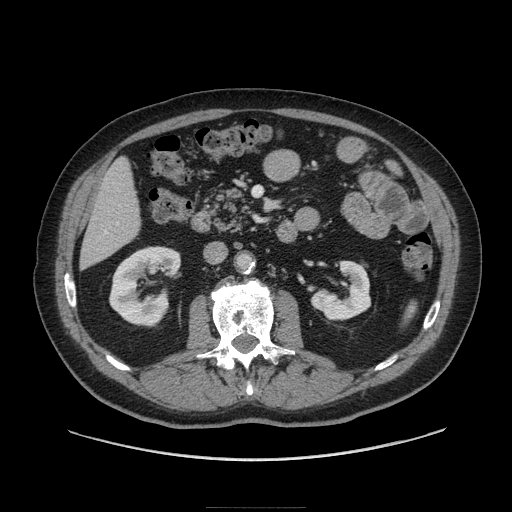 CT scan slice, Abdomen

Pancreas — [212, 187, 249, 233].